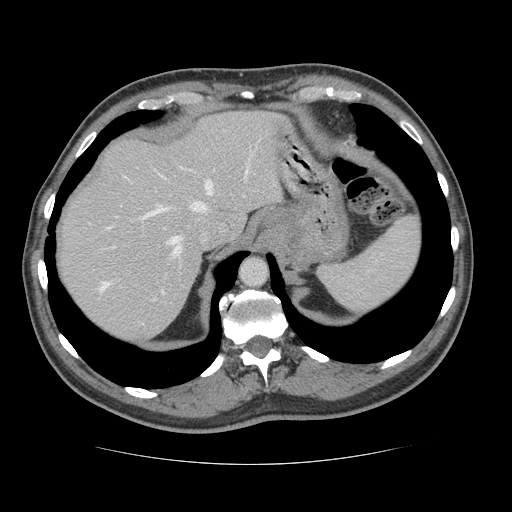 CT image. Liver.

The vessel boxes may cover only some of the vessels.
12 hepatic vessel regions are bounded by (x1=250, y1=150, x2=253, y2=154), (x1=169, y1=236, x2=181, y2=255), (x1=244, y1=166, x2=248, y2=180), (x1=98, y1=281, x2=109, y2=292), (x1=159, y1=173, x2=164, y2=177), (x1=143, y1=205, x2=166, y2=217), (x1=113, y1=246, x2=114, y2=247), (x1=191, y1=201, x2=206, y2=211), (x1=105, y1=226, x2=111, y2=228), (x1=153, y1=297, x2=155, y2=299), (x1=161, y1=290, x2=164, y2=294), (x1=205, y1=181, x2=212, y2=194).